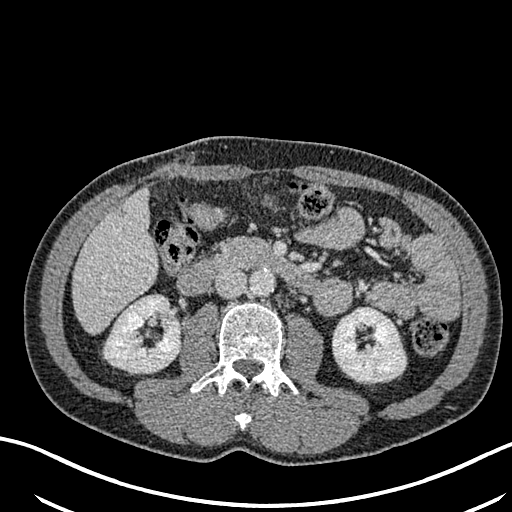

CT scan slice | Image size 512x512

{"focal_liver_lesion": [{"x1": 116, "y1": 206, "x2": 126, "y2": 217}], "kidney": [{"x1": 105, "y1": 295, "x2": 180, "y2": 372}, {"x1": 333, "y1": 308, "x2": 405, "y2": 382}], "liver": [{"x1": 72, "y1": 188, "x2": 155, "y2": 332}]}